Computed tomography | Image size 512x512
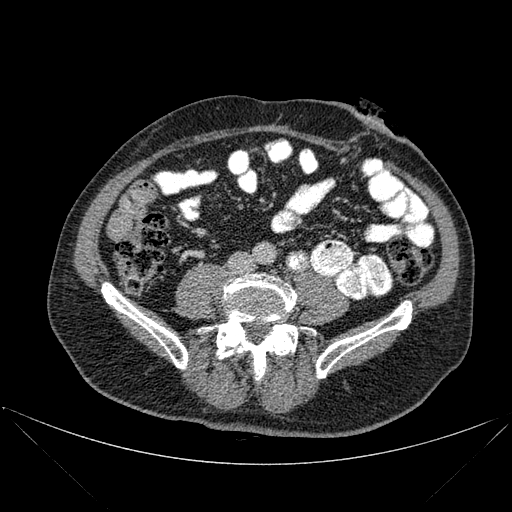 * bone: 215, 274, 297, 379; 101, 282, 187, 368; 316, 301, 412, 378